CT image | 512x512 | Liver | Slice 325 of 455 | Image width 335 mm 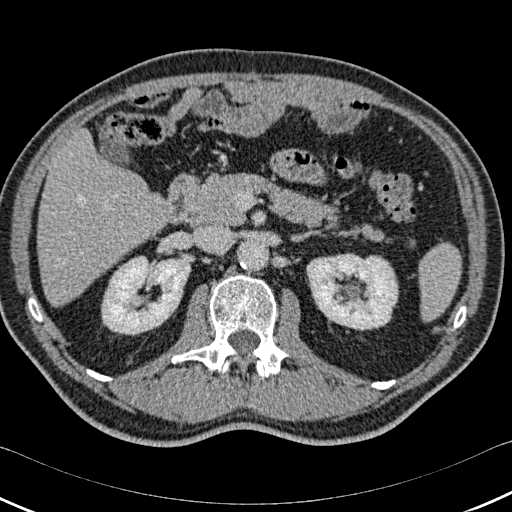
The liver appears at left=38, top=128, right=165, bottom=304. 2 kidney regions are located at left=102, top=257, right=189, bottom=333; left=307, top=254, right=397, bottom=329. 5 bone regions are bounded by left=372, top=380, right=395, bottom=388; left=171, top=275, right=288, bottom=377; left=454, top=307, right=465, bottom=327; left=29, top=298, right=41, bottom=320; left=87, top=370, right=111, bottom=381.